Slice 70 of 155
FLAIR MR.
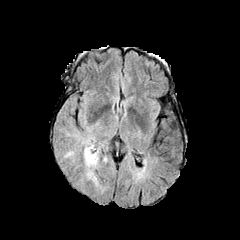
T1-weighted MRI.
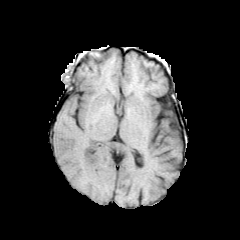
Post-contrast T1-weighted MRI.
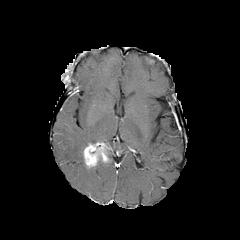
T2-weighted MR image.
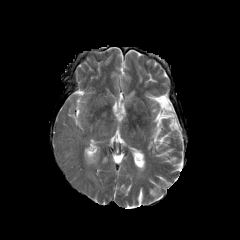
{
  "edema": [
    {"x1": 72, "y1": 121, "x2": 98, "y2": 155},
    {"x1": 84, "y1": 145, "x2": 103, "y2": 190}
  ],
  "enhancing_tumor": [
    {"x1": 83, "y1": 141, "x2": 104, "y2": 167}
  ]
}